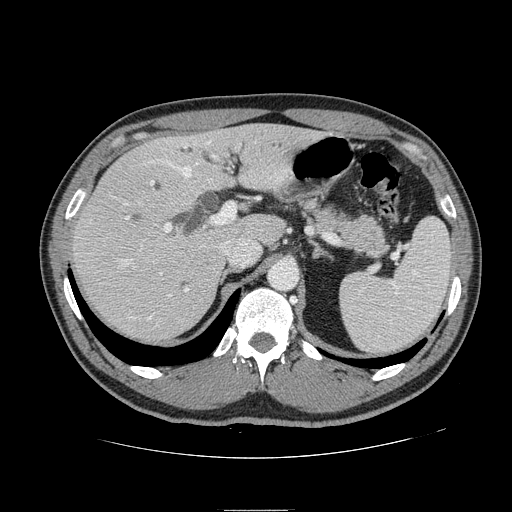 CT image; 512x512
The pancreas appears at (300, 199, 387, 256).